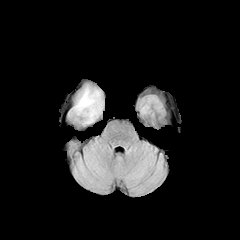
FLAIR MR image.
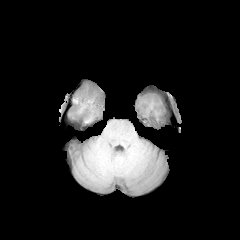
T1-weighted MR image.
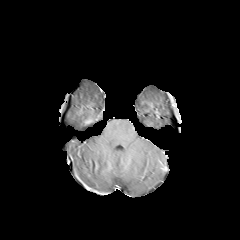
Post-contrast T1-weighted magnetic resonance of the same slice.
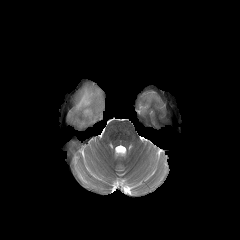
Same slice, T2-weighted MR image.
The non-enhancing tumor core lies within [78,106,96,121]. The edema is at [68,85,103,122].